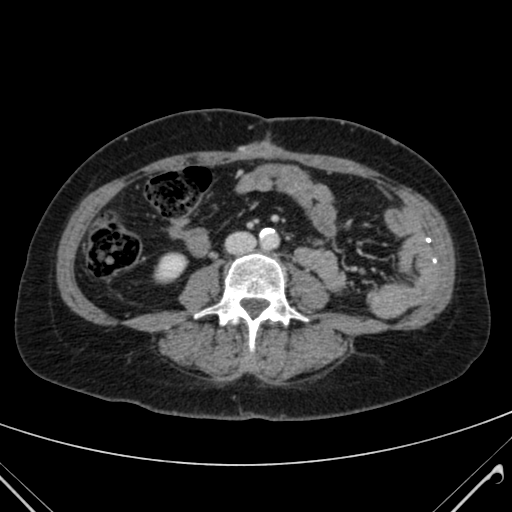
512x512; CT slice; Abdomen

• kidney: <box>160,256,184,276</box>